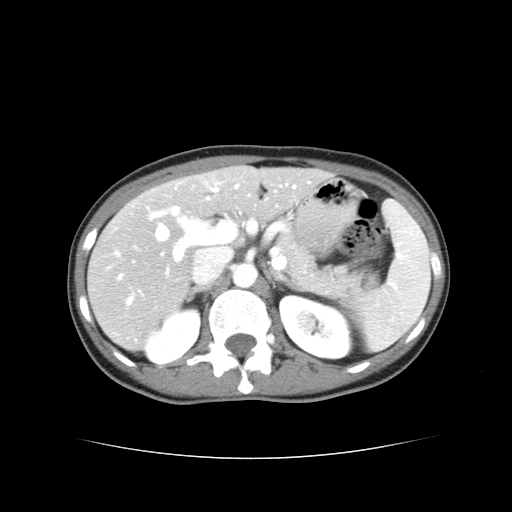 CT image; Liver; 512x512

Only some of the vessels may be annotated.
Segmented structures:
- hepatic vessel: box(236, 185, 238, 187); box(151, 212, 164, 217); box(181, 219, 196, 228); box(157, 226, 168, 240); box(172, 208, 179, 214); box(213, 189, 216, 191)